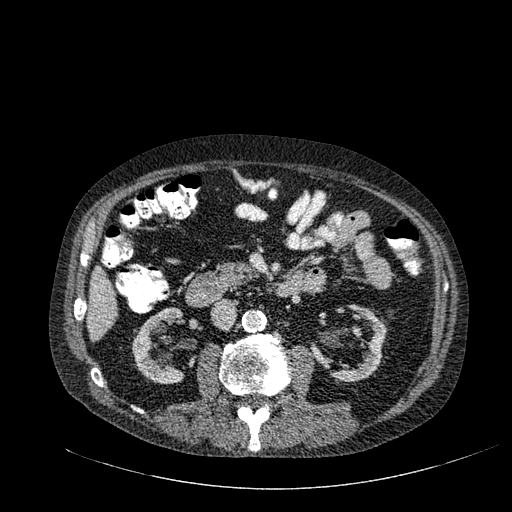 CT scan slice | Liver | 512x512 px

<segmentation>
  <kidney>132,307,196,383; 311,304,387,381; 189,319,198,328; 319,312,325,325; 188,356,195,367</kidney>
  <liver>88,266,116,339</liver>
</segmentation>